512x512 | Computed tomography
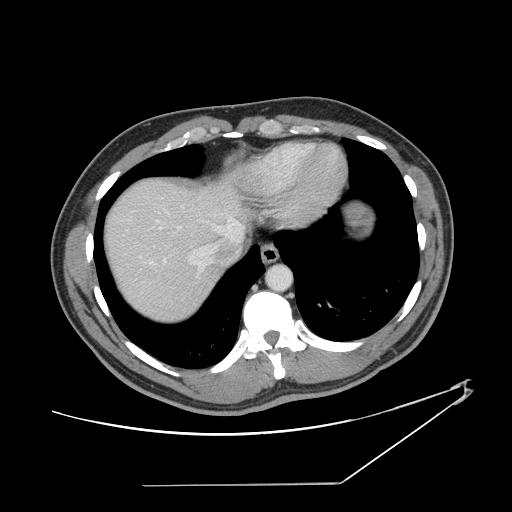
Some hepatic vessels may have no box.
12 hepatic vessel regions appear at left=218, top=218, right=238, bottom=232; left=143, top=260, right=152, bottom=263; left=189, top=256, right=193, bottom=263; left=197, top=275, right=198, bottom=277; left=163, top=259, right=165, bottom=262; left=159, top=227, right=161, bottom=228; left=177, top=226, right=179, bottom=228; left=196, top=245, right=209, bottom=254; left=164, top=210, right=166, bottom=211; left=196, top=262, right=205, bottom=270; left=211, top=250, right=213, bottom=252; left=139, top=256, right=140, bottom=258.